Image size 240x240.
FLAIR magnetic resonance.
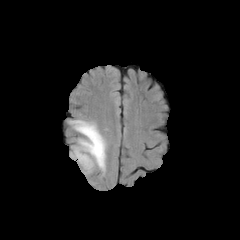
T1-weighted MRI.
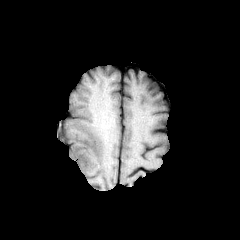
Post-contrast T1-weighted magnetic resonance.
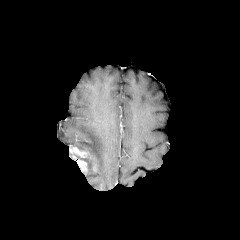
T2-weighted magnetic resonance.
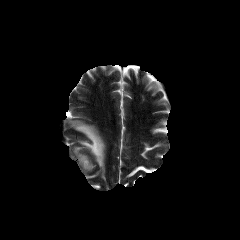
The enhancing tumor appears at [x1=70, y1=147, x2=87, y2=172]. 2 edema regions are located at [x1=69, y1=120, x2=105, y2=169], [x1=84, y1=156, x2=93, y2=169].